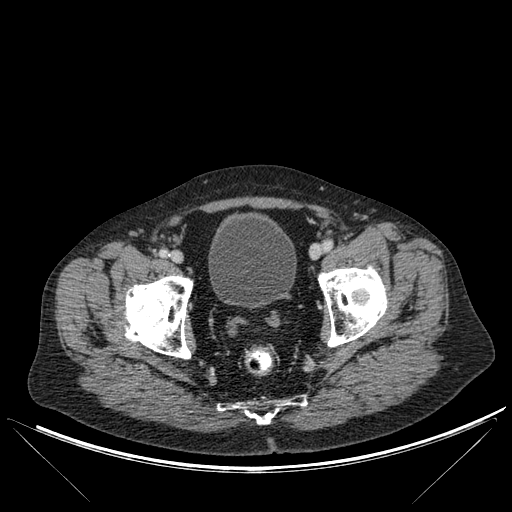
Lower abdomen. Computed tomography. 512x512 px. bone: 217 405 236 410, 318 265 387 346, 289 401 306 406, 123 275 192 358, 244 401 278 424 | urinary bladder: 208 212 296 307